Head
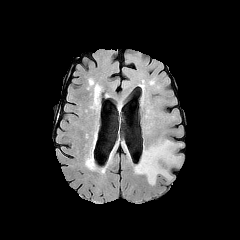
FLAIR MR.
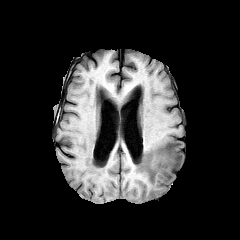
T1-weighted MRI.
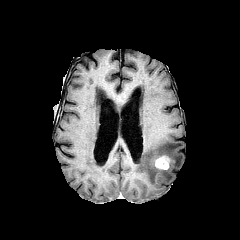
Post-contrast T1-weighted magnetic resonance.
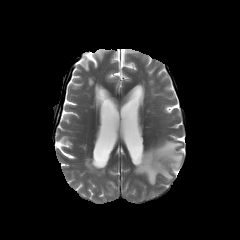
T2-weighted MR of the same slice.
enhancing tumor: (left=154, top=155, right=170, bottom=170) | edema: (left=134, top=140, right=181, bottom=184)